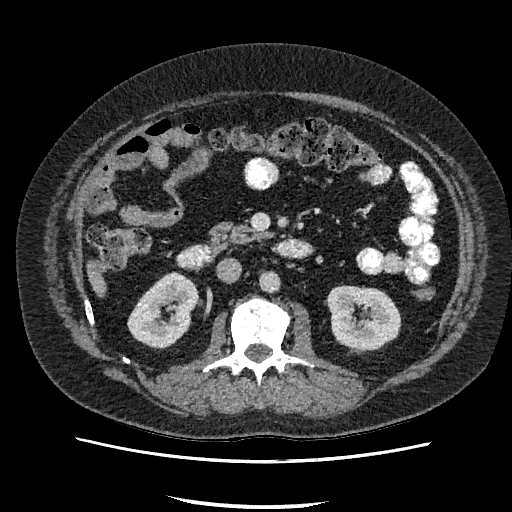

CT.

{"kidney": ["328:287:399:348", "128:274:197:346"], "liver": ["91:271:105:293"]}